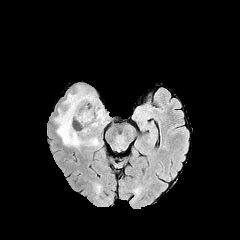
FLAIR MR.
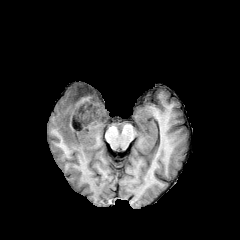
Same slice, T1-weighted MR.
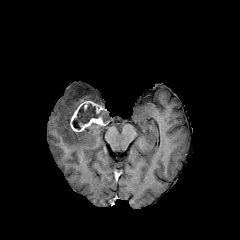
Post-contrast T1-weighted MR.
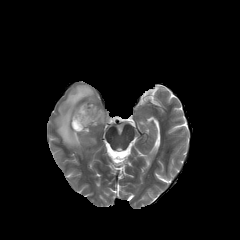
Same slice, T2-weighted MR.
Brain; 240x240 px
* edema: [87,136,98,145], [54,86,94,149]
* non-enhancing tumor core: [72,103,107,130]
* enhancing tumor: [70,101,105,131]